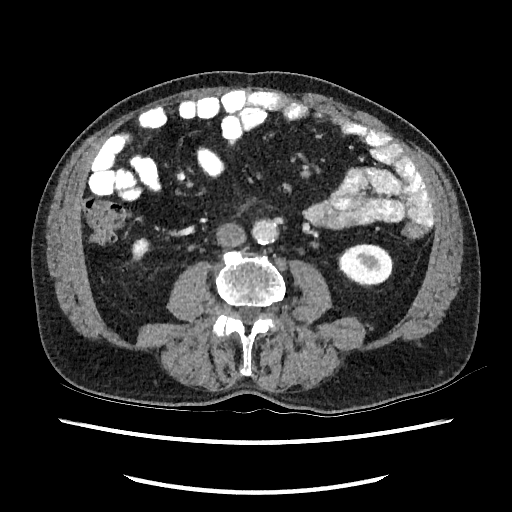
CT image; Abdomen
Kidney at 132, 238, 148, 259; 339, 244, 392, 284.